Field of view 429 mm wide, 0.70 mm slice spacing. CT image.

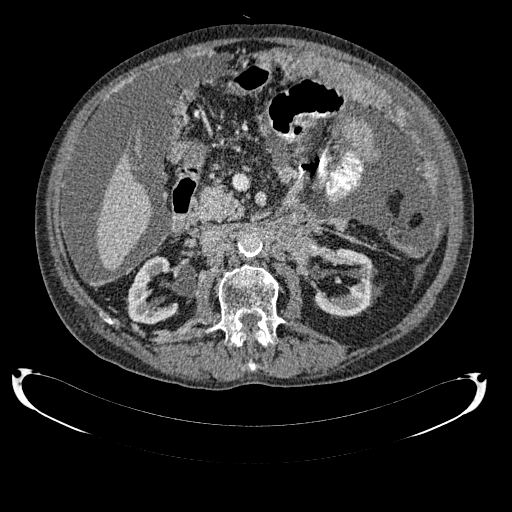
Kidney: bounding box (x1=128, y1=257, x2=177, y2=323), (x1=315, y1=248, x2=372, y2=315).
Liver: bounding box (x1=96, y1=151, x2=151, y2=271).